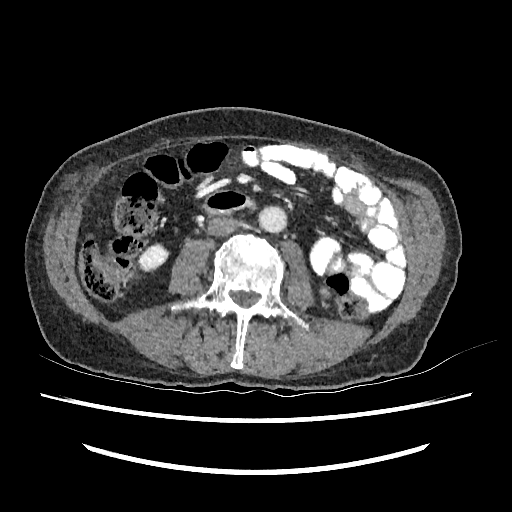
CT scan slice. Abdomen. kidney: box=[139, 246, 167, 268]